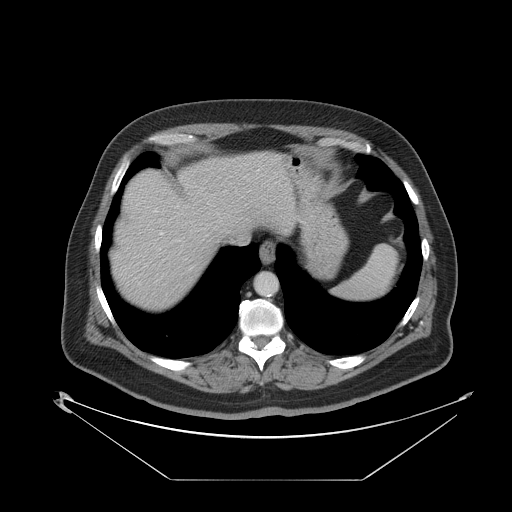 512x512 px | CT | Abdomen
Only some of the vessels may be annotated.
Hepatic vessel: 160:232:162:234, 154:209:156:211.